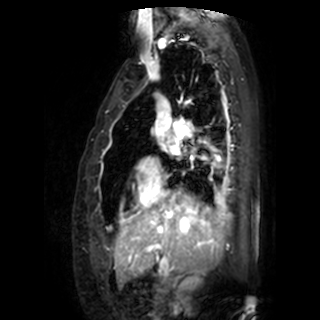 MRI slice
Annotated regions:
* left atrium: box(169, 141, 177, 150)